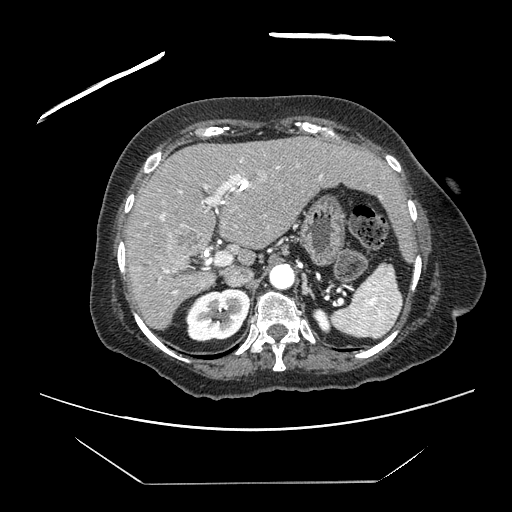
Abdomen, CT image

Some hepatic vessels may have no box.
5 hepatic vessel regions are located at box(166, 270, 169, 271); box(215, 253, 231, 264); box(161, 215, 163, 219); box(179, 191, 181, 192); box(202, 174, 245, 203). The liver tumor is at box(171, 227, 201, 259).